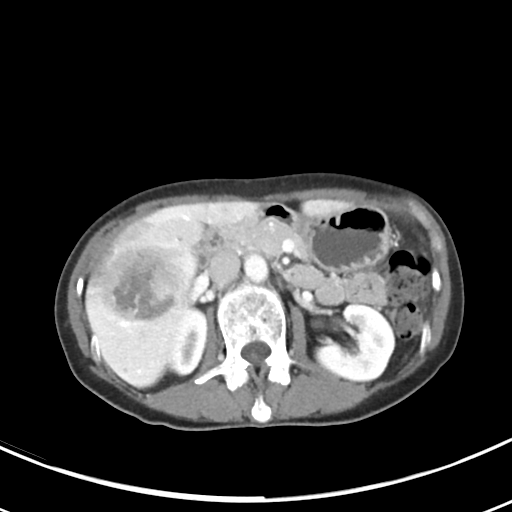
CT scan slice
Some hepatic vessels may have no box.
Annotated regions:
* liver tumor: bbox=[92, 218, 191, 327]